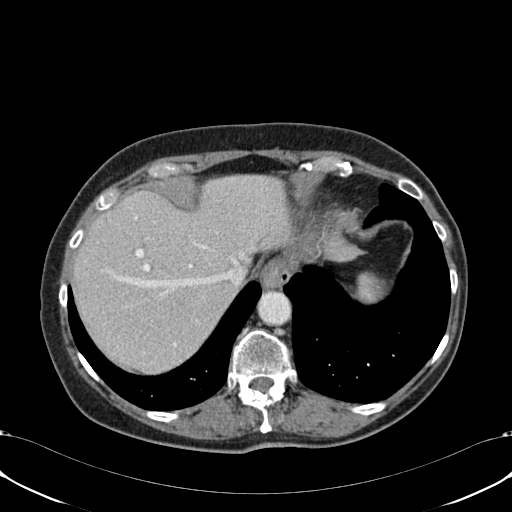
CT scan slice | 512x512 px | Liver

<segmentation>
  <liver>l=74, t=175, r=294, b=371</liver>
</segmentation>